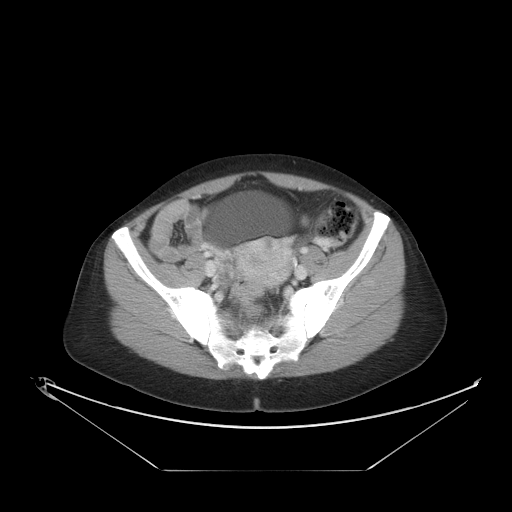
CT
colon_tumor:
  - [231, 277, 263, 298]